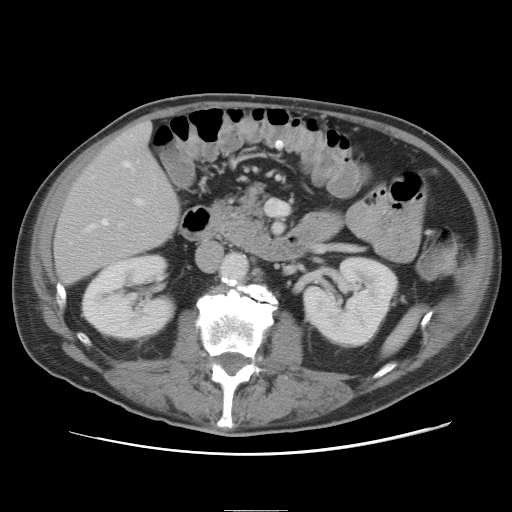
CT | 512x512 px | Abdomen

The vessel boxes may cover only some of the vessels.
hepatic vessel: [87, 225, 94, 230], [124, 162, 130, 167], [136, 199, 142, 204], [103, 220, 107, 224], [145, 123, 150, 127]